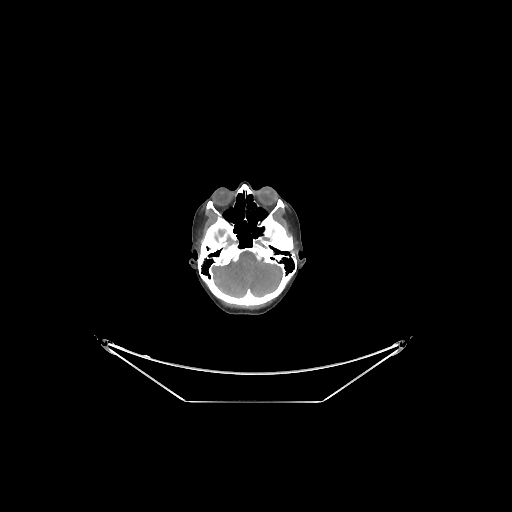 Head; 512x512; CT slice
4 brain regions appear at x1=211 y1=250 x2=282 y2=298, x1=225 y1=234 x2=238 y2=246, x1=214 y1=228 x2=226 y2=242, x1=255 y1=234 x2=271 y2=243.